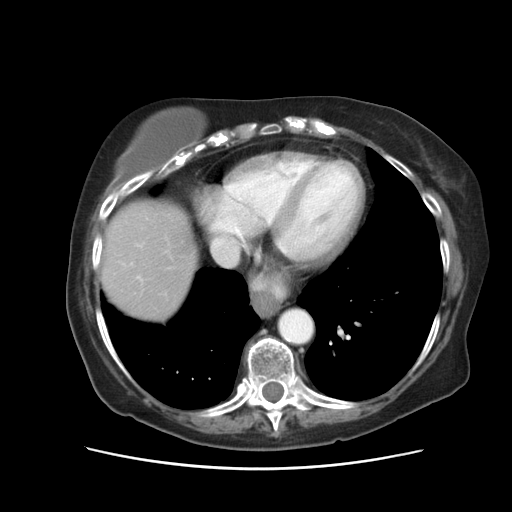 Computed tomography; 512x512; Liver

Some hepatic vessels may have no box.
hepatic vessel: box(210, 225, 250, 266); box(137, 276, 140, 280); box(136, 245, 140, 245)